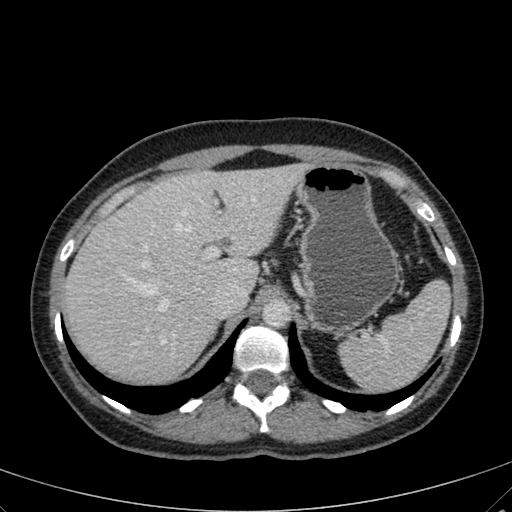 Abdomen. CT.

<segmentation>
  <liver_lesion>[x1=220, y1=237, x2=231, y2=245]</liver_lesion>
  <liver>[x1=63, y1=163, x2=311, y2=382]</liver>
</segmentation>